FLAIR MR image.
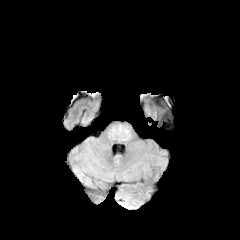
T1-weighted MR image.
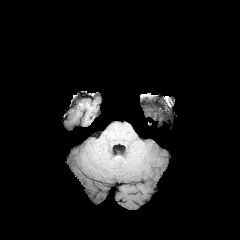
Post-contrast T1-weighted magnetic resonance.
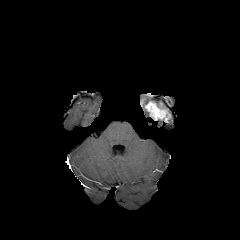
T2-weighted MR image.
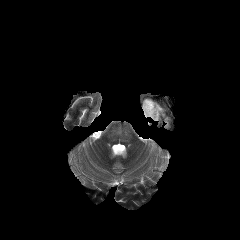
240x240 px; Brain
{"enhancing_tumor": ["<bbox>144, 102, 165, 119</bbox>"]}